CT, Abdomen
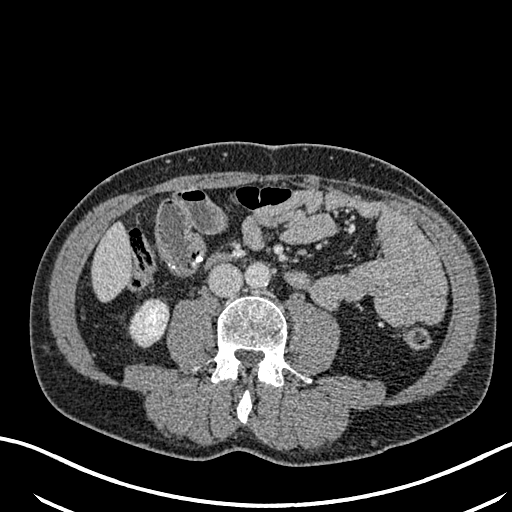

kidney:
  - (left=131, top=300, right=168, bottom=345)
liver:
  - (left=93, top=222, right=129, bottom=301)